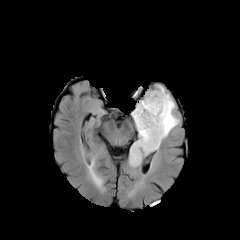
FLAIR MR image.
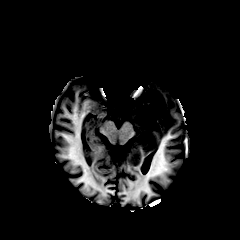
T1-weighted MR image.
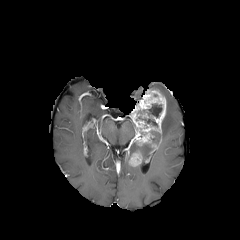
Post-contrast T1-weighted MR.
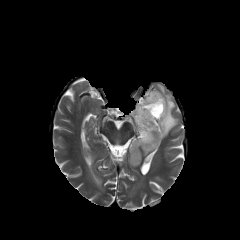
T2-weighted MR of the same slice.
Brain
Findings:
• enhancing tumor: (left=131, top=90, right=166, bottom=147)
• edema: (left=153, top=84, right=179, bottom=144), (left=129, top=142, right=155, bottom=158)
• non-enhancing tumor core: (left=142, top=119, right=157, bottom=127), (left=148, top=104, right=162, bottom=117)